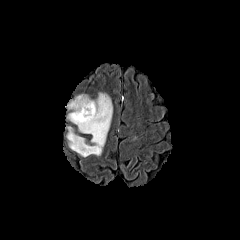
FLAIR MR image.
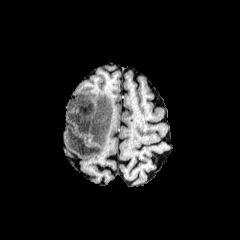
T1-weighted MR of the same slice.
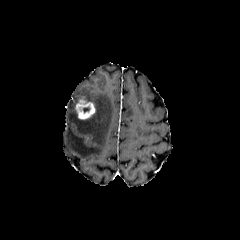
Same slice, post-contrast T1-weighted MR.
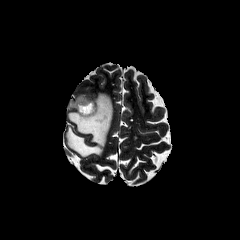
T2-weighted MRI of the same slice.
Head
edema: {"x1": 65, "y1": 92, "x2": 112, "y2": 156} | enhancing tumor: {"x1": 75, "y1": 100, "x2": 95, "y2": 120} | non-enhancing tumor core: {"x1": 68, "y1": 95, "x2": 90, "y2": 108}